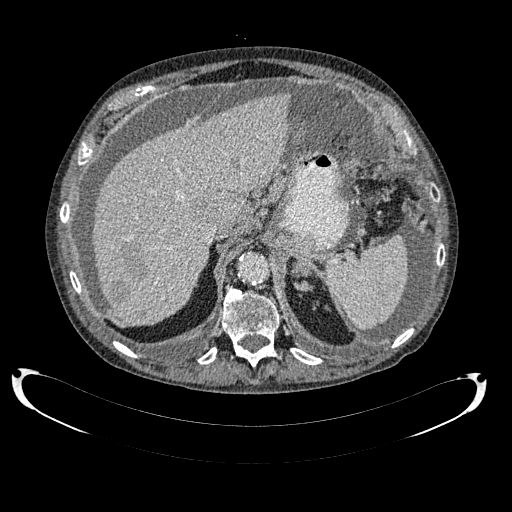

Liver; CT
Segmented structures:
- hepatic lesion: (189, 198, 219, 225), (137, 311, 145, 320), (108, 282, 128, 300), (230, 158, 244, 171), (122, 245, 146, 276)
- liver: (92, 93, 291, 325)